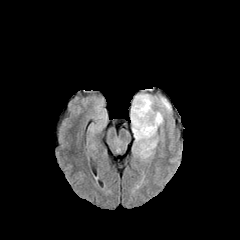
FLAIR MRI.
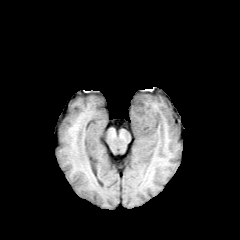
Same slice, T1-weighted MR.
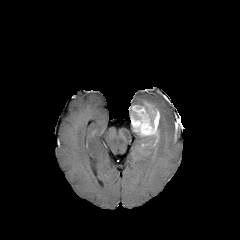
Post-contrast T1-weighted MR.
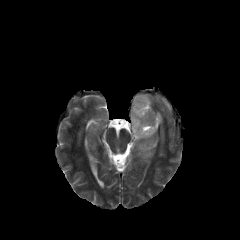
T2-weighted magnetic resonance.
240x240
Enhancing tumor = (130,103,159,136).
Edema = (132,93,171,128), (132,130,159,161).
Non-enhancing tumor core = (135,100,152,123).